MR image; Medial temporal lobe 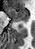 - anterior hippocampus: (9, 8, 28, 21)